FLAIR MR image.
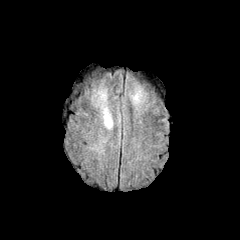
T1-weighted MR image.
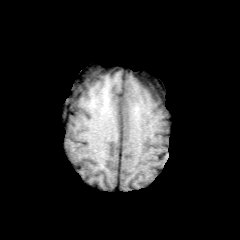
Post-contrast T1-weighted magnetic resonance.
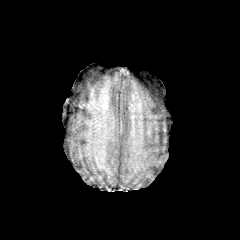
T2-weighted MRI.
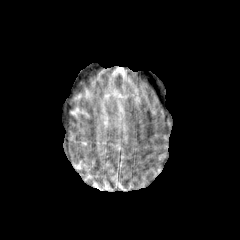
Head
2 edema regions appear at box(132, 93, 139, 102); box(103, 107, 112, 128).